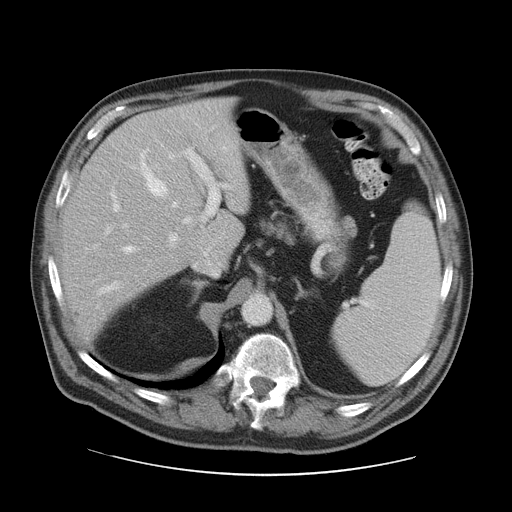 Abdomen, CT
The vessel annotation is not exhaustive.
Liver tumor at (210,157,227,178).
Hepatic vessel at (187,150,219,214), (111,191,118,210), (140,160,166,195), (169,155,171,157), (140,154,144,158), (98,282,116,294), (224,185,228,187), (170,235,176,242), (124,224,126,226), (173,202,176,206), (124,246,131,251), (183,217,189,222).